Computed tomography. 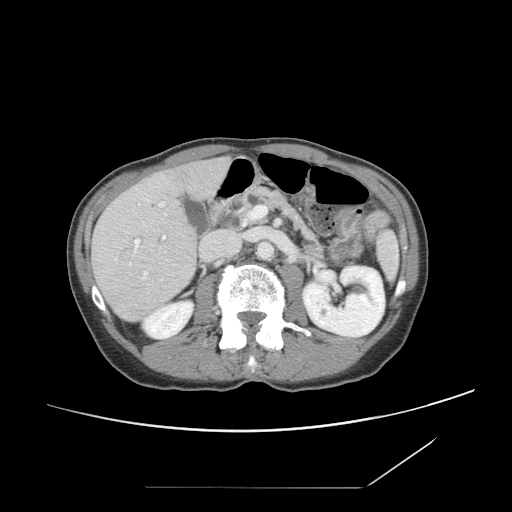 Findings:
* pancreas: (left=216, top=185, right=315, bottom=241)
* pancreatic tumor: (left=248, top=193, right=261, bottom=205)